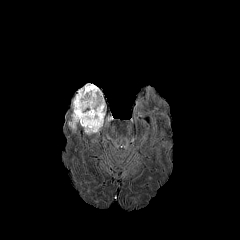
FLAIR magnetic resonance.
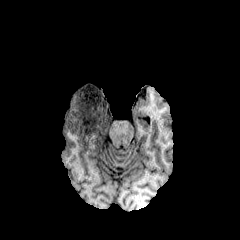
T1-weighted magnetic resonance.
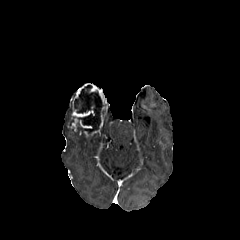
Post-contrast T1-weighted MR.
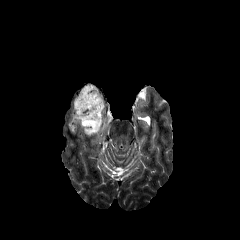
T2-weighted MRI of the same slice.
Brain.
enhancing tumor: [79, 120, 91, 128], [71, 110, 94, 131], [73, 83, 106, 111], [82, 106, 104, 138] | non-enhancing tumor core: [65, 85, 105, 133]